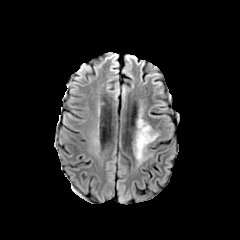
FLAIR MR image.
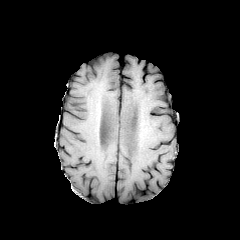
T1-weighted MR.
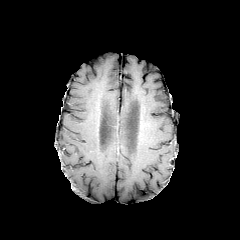
Post-contrast T1-weighted MR image.
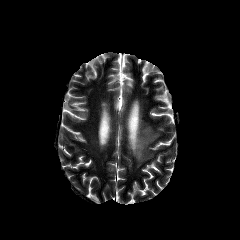
T2-weighted MR image.
Brain
The edema is at left=134, top=120, right=157, bottom=162.